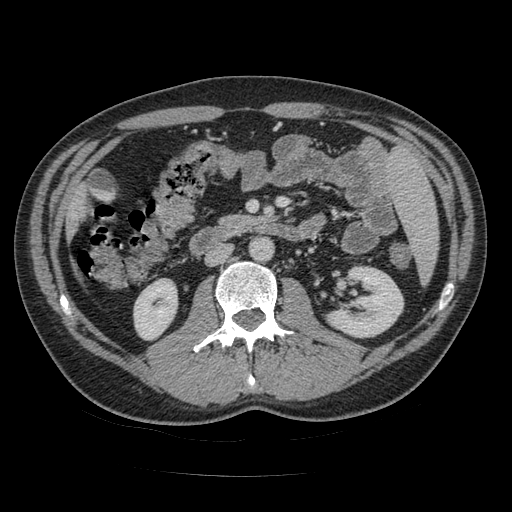

CT | Abdomen | 512x512 px
pancreas: (223, 215, 264, 225)